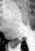

Magnetic resonance. Hippocampus. 35x51.
posterior hippocampus: [12,39,21,42]